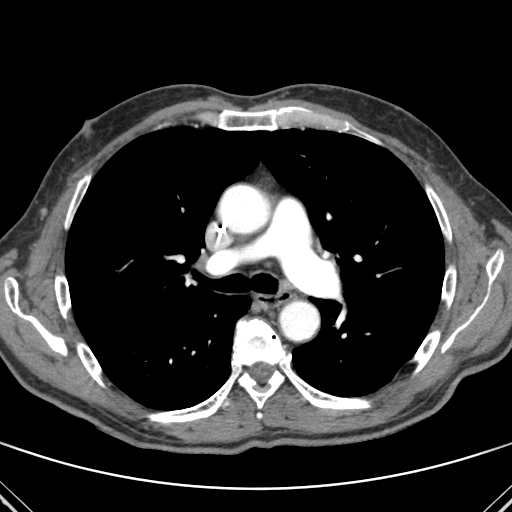 Thorax, Computed tomography

lung:
  - l=65, t=126, r=444, b=409
bone:
  - l=148, t=318, r=370, b=423
  - l=442, t=266, r=456, b=307
  - l=65, t=175, r=90, b=228
  - l=77, t=343, r=104, b=386
  - l=486, t=251, r=503, b=284
  - l=4, t=277, r=67, b=355
  - l=414, t=330, r=440, b=373
  - l=441, t=297, r=487, b=352
  - l=218, t=107, r=307, b=130
  - l=426, t=185, r=451, b=240
  - l=336, t=122, r=349, b=130
  - l=55, t=275, r=70, b=318